CT; Abdomen; Slice 31 of 134
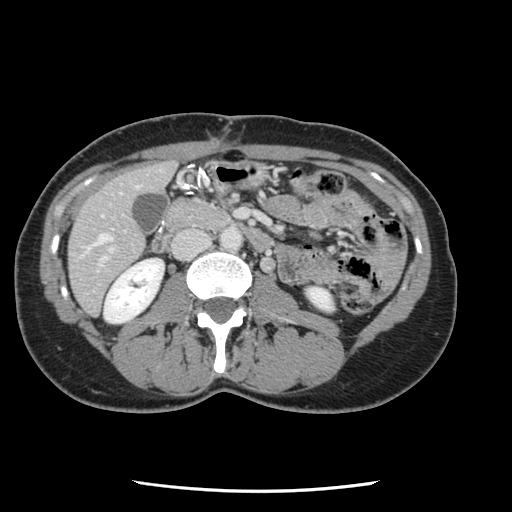 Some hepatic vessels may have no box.
hepatic_vessel:
  - [93,233,110,244]
  - [101,256,106,261]
  - [136,185,138,187]
  - [109,247,112,251]